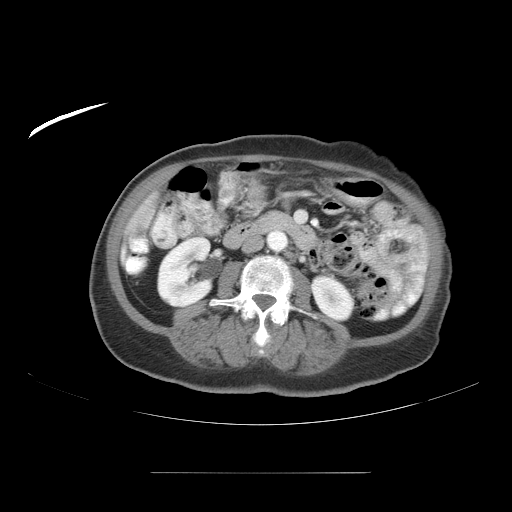
CT image
colon_tumor:
  - <bbox>248, 181, 264, 201</bbox>